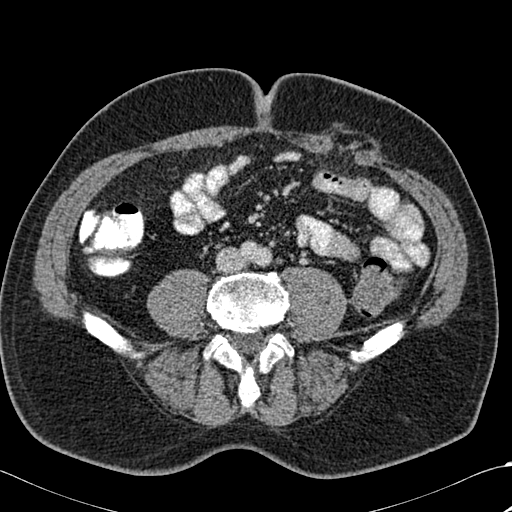

CT slice
bone: (x1=207, y1=272, x2=289, y2=332), (x1=204, y1=333, x2=293, y2=406), (x1=353, y1=323, x2=402, y2=361), (x1=84, y1=313, x2=129, y2=350)